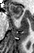

Magnetic resonance. Medial temporal lobe.
anterior hippocampus: (left=9, top=4, right=22, bottom=18)